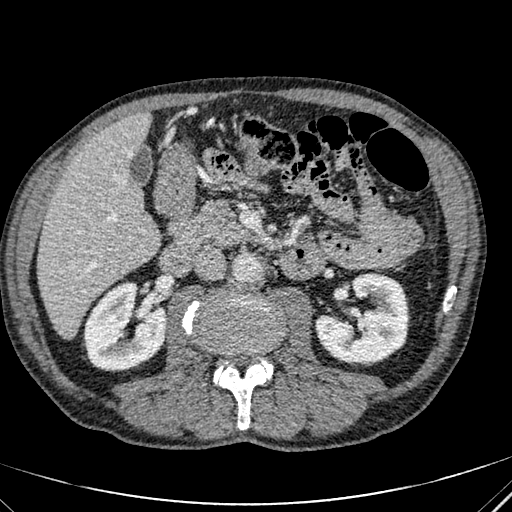
Computed tomography; 512x512

{"kidney": ["85, 284, 165, 368", "317, 274, 407, 361"], "liver": ["38, 111, 158, 338"]}